Slice index 13. Medial temporal lobe. Magnetic resonance.

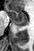
{"posterior_hippocampus": ["17:25:24:26"], "anterior_hippocampus": ["6:8:28:24"]}